Computed tomography. 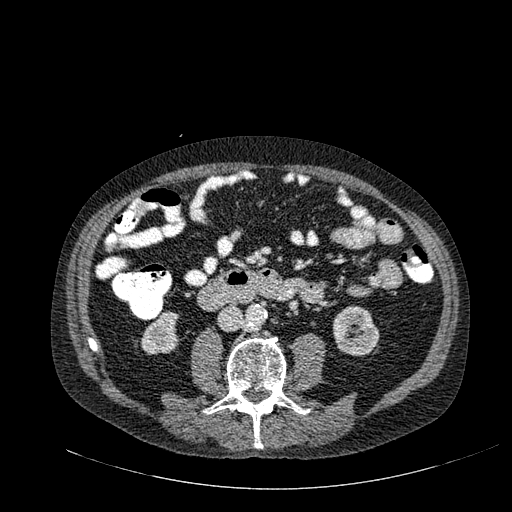
2 kidney regions appear at (x1=141, y1=311, x2=178, y2=354), (x1=333, y1=306, x2=379, y2=355).